Head, Field of view 240x240 mm, Slice index 99
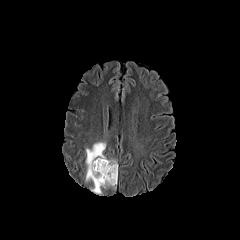
FLAIR MR image.
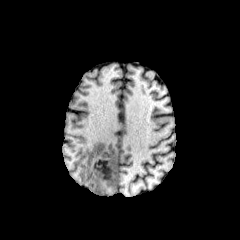
T1-weighted MR image.
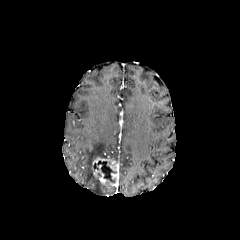
Same slice, post-contrast T1-weighted MR.
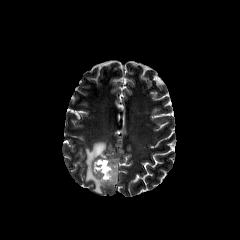
T2-weighted MRI.
Enhancing tumor at (91, 164, 105, 184), (92, 158, 117, 185).
Non-enhancing tumor core at (92, 161, 115, 186).
Edema at (84, 141, 106, 193).